Field of view 500 mm wide, 2.50 mm slice spacing, Image size 512x512, CT slice

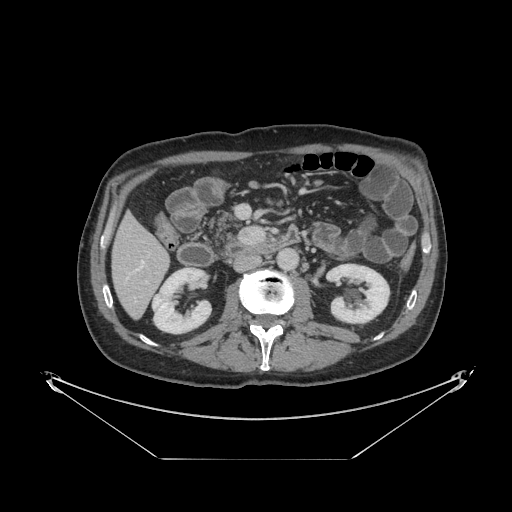

Findings:
- pancreatic tumor: (237, 225, 267, 245)
- pancreas: (204, 210, 250, 258)